Slice index 110
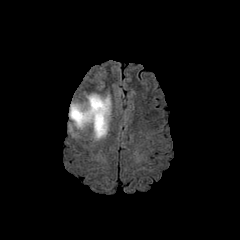
FLAIR magnetic resonance.
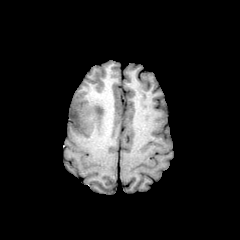
T1-weighted magnetic resonance.
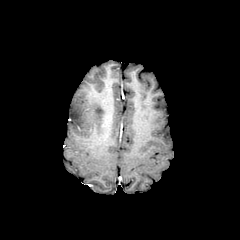
Post-contrast T1-weighted MRI.
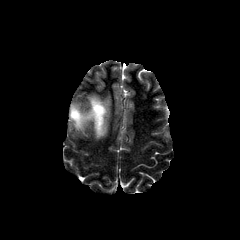
T2-weighted MRI.
non-enhancing tumor core: left=95, top=117, right=106, bottom=136; left=94, top=102, right=107, bottom=123 | edema: left=69, top=94, right=110, bottom=138